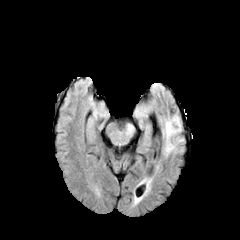
FLAIR magnetic resonance.
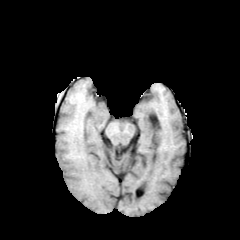
T1-weighted magnetic resonance.
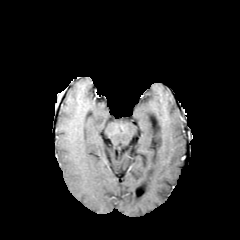
Same slice, post-contrast T1-weighted magnetic resonance.
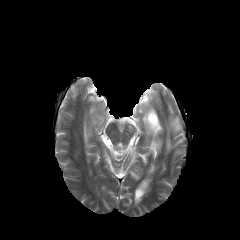
T2-weighted MR.
Head
edema: (162,118,181,154)